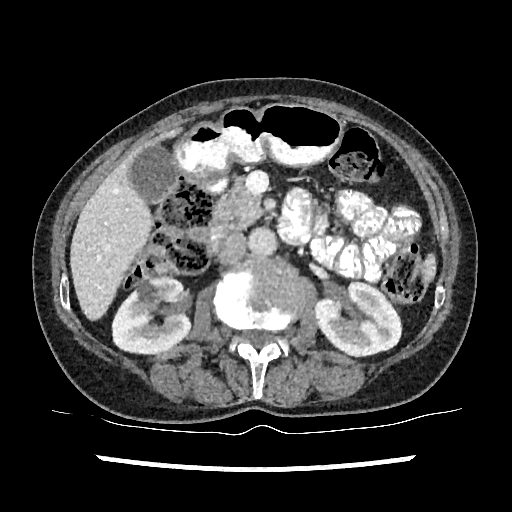
CT slice, 512x512 px
liver:
  - bbox(71, 127, 180, 319)
kidney:
  - bbox(113, 276, 191, 353)
  - bbox(316, 282, 403, 354)